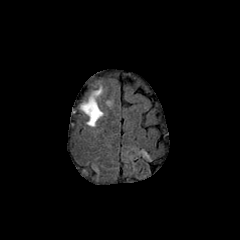
FLAIR MR image.
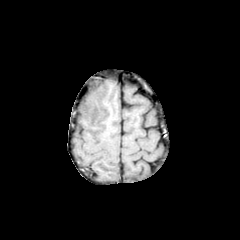
T1-weighted MR image.
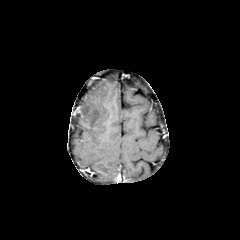
Same slice, post-contrast T1-weighted magnetic resonance.
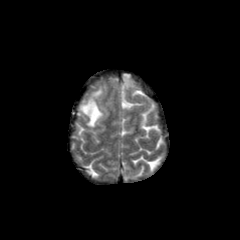
T2-weighted MRI.
The edema appears at l=80, t=87, r=103, b=127.